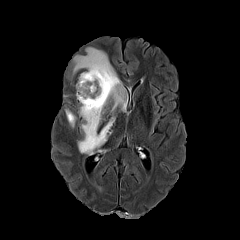
FLAIR MR.
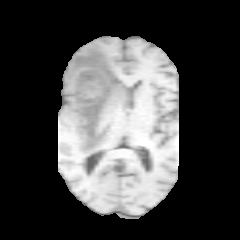
Same slice, T1-weighted MR image.
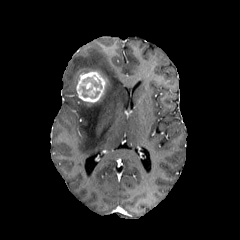
Post-contrast T1-weighted MRI.
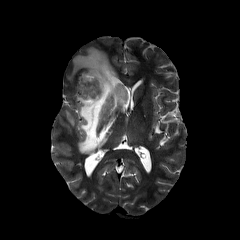
T2-weighted MR image.
Image size 240x240
<segmentation>
  <edema>region(69, 47, 127, 155); region(65, 108, 76, 126)</edema>
  <enhancing_tumor>region(76, 68, 104, 102)</enhancing_tumor>
  <non-enhancing_tumor_core>region(81, 86, 91, 97); region(91, 79, 102, 88)</non-enhancing_tumor_core>
</segmentation>